240x240 px. Head.
FLAIR MRI.
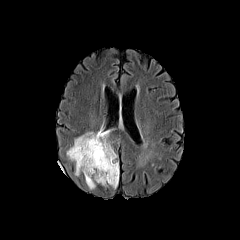
T1-weighted MRI.
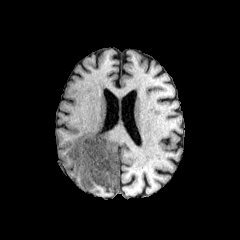
Post-contrast T1-weighted MR image.
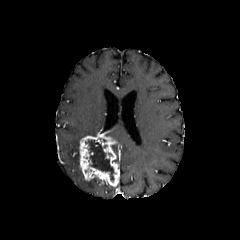
T2-weighted MR image.
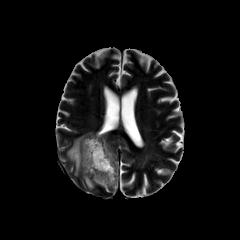
{
  "enhancing_tumor": [
    "(79,126,119,186)"
  ],
  "edema": [
    "(86,180,95,189)",
    "(67,132,96,175)"
  ],
  "non-enhancing_tumor_core": [
    "(85,139,114,180)"
  ]
}